Image size 512x512 | CT | Liver 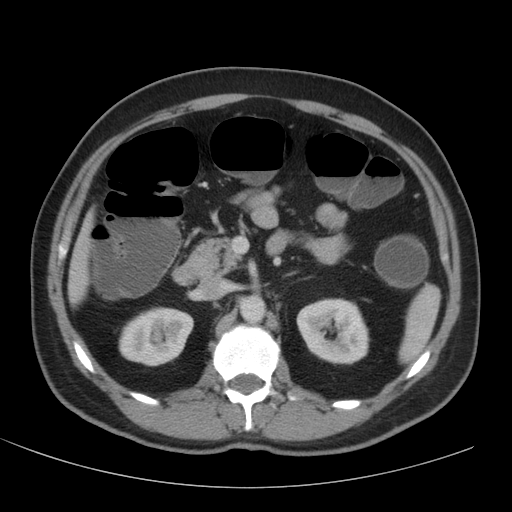
2 kidney regions are located at x1=119, y1=308, x2=192, y2=365; x1=297, y1=299, x2=368, y2=363. The liver appears at x1=69, y1=221, x2=89, y2=301.